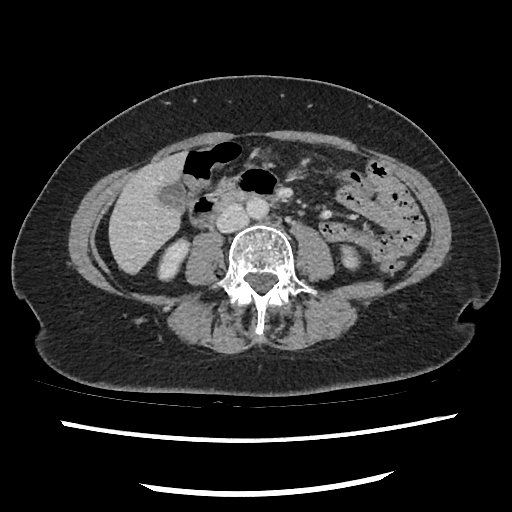

512x512 | CT
{
  "pancreas": [
    "217 180 234 192"
  ]
}